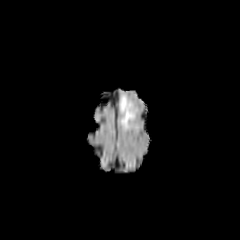
FLAIR MR image.
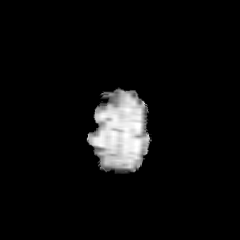
T1-weighted magnetic resonance of the same slice.
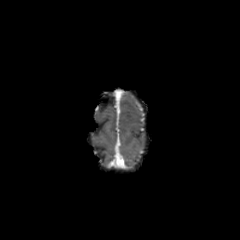
Post-contrast T1-weighted MRI.
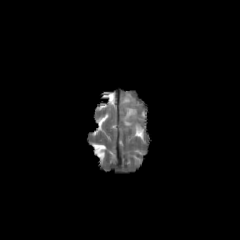
T2-weighted MRI of the same slice.
240x240 px.
edema: <bbox>120, 96, 135, 127</bbox>